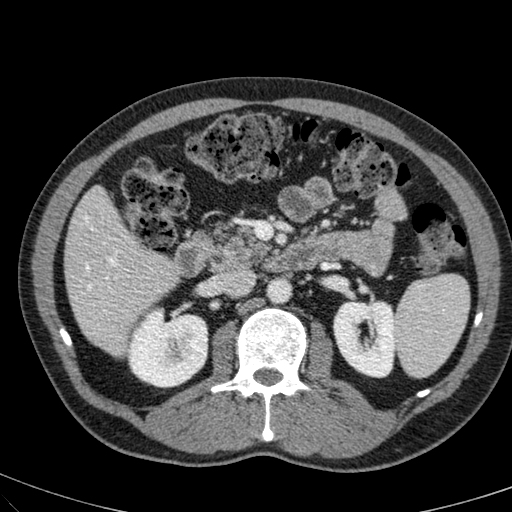
CT scan slice
<segmentation>
  <liver>65 187 178 356</liver>
  <kidney>334 303 394 375, 130 312 206 385</kidney>
</segmentation>